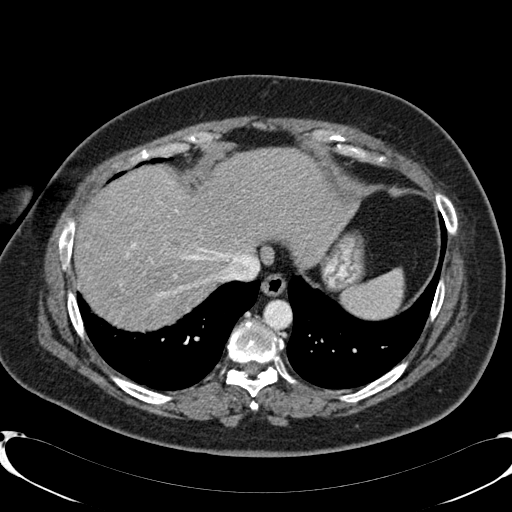
Computed tomography
liver:
  - 76:150:356:328
liver_lesion:
  - 167:236:182:249